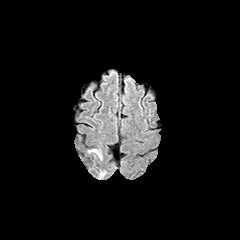
FLAIR MRI.
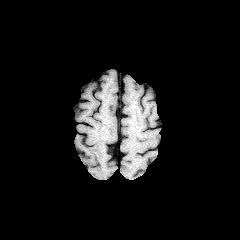
T1-weighted magnetic resonance.
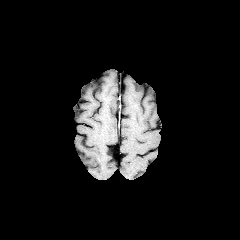
Post-contrast T1-weighted MR of the same slice.
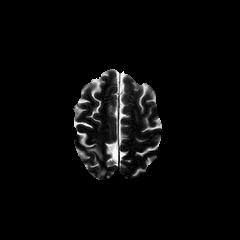
T2-weighted MR of the same slice.
edema:
  - (86,146,102,160)